Slice 215 of 461 | CT image | 512x512

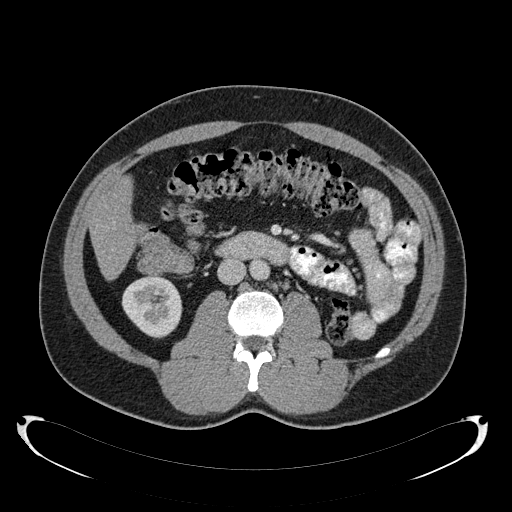 Liver = bbox(90, 178, 135, 277).
Kidney = bbox(122, 277, 181, 336).